FLAIR magnetic resonance.
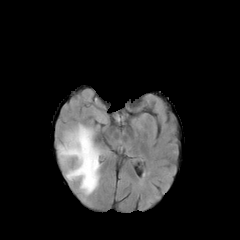
T1-weighted MR.
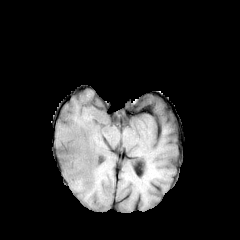
Post-contrast T1-weighted MR image.
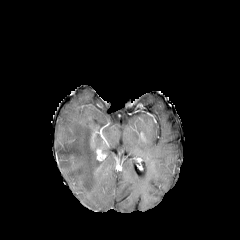
T2-weighted magnetic resonance.
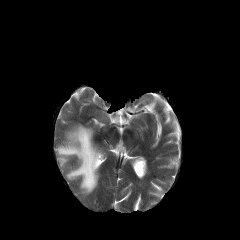
Edema at [57, 124, 101, 194].